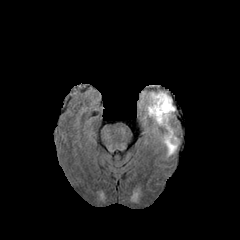
FLAIR magnetic resonance.
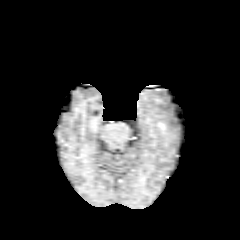
Same slice, T1-weighted MR image.
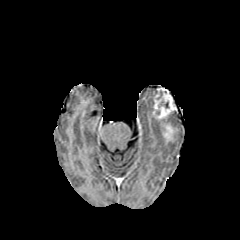
Post-contrast T1-weighted magnetic resonance.
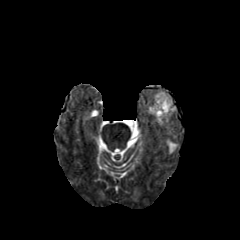
Same slice, T2-weighted MR.
Image size 240x240. Head.
Edema: bounding box x1=147 y1=92 x2=152 y2=116, x1=166 y1=139 x2=177 y2=155.
Enhancing tumor: bounding box x1=152 y1=89 x2=176 y2=142.